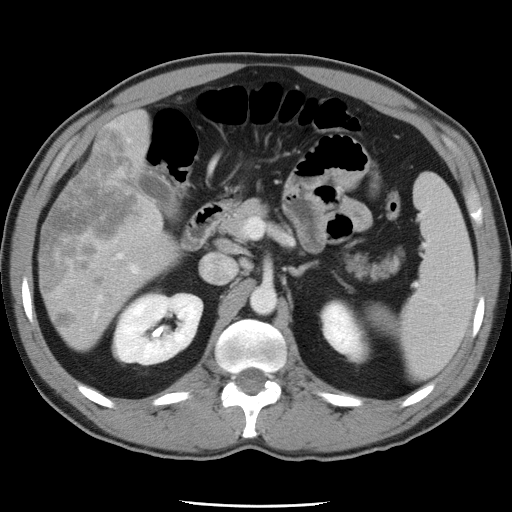

Computed tomography, Abdomen

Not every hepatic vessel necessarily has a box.
4 hepatic vessel regions are bounded by (117,255,119,256), (98,297,100,298), (246,218,255,237), (130,266,136,271).